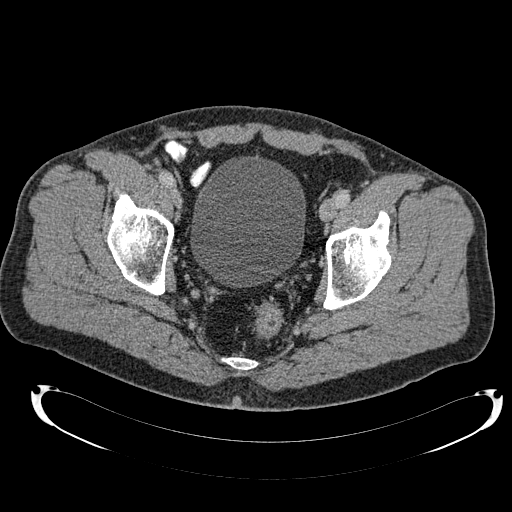
CT
urinary bladder: 190:156:305:286